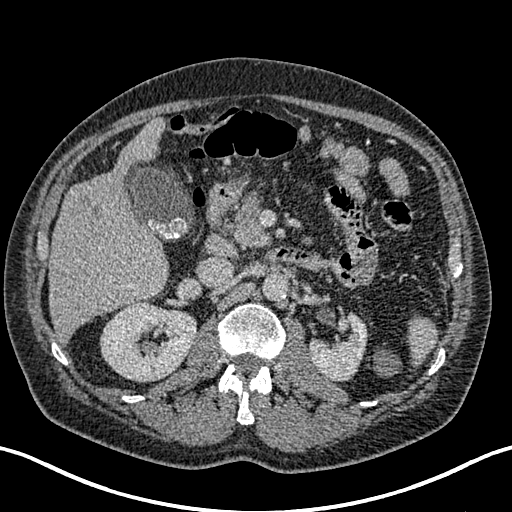 CT, 512x512 px
Kidney — <box>310,315,366,380</box>, <box>101,303,195,381</box>.
Focal liver lesion — <box>77,192,100,221</box>.
Liver — <box>48,119,169,341</box>.